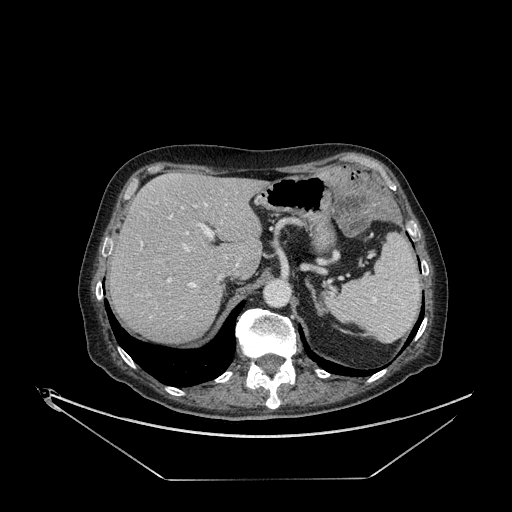 512x512 | Liver | CT scan slice

Liver at region(110, 173, 264, 343).